Field of view 240x240 mm | Slice 77/155 | Head
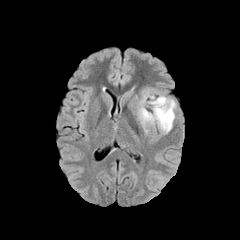
FLAIR MR image.
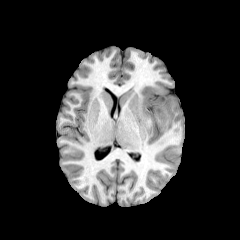
Same slice, T1-weighted MR.
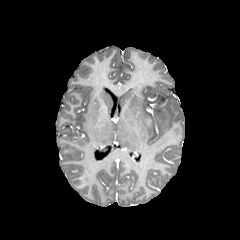
Post-contrast T1-weighted magnetic resonance.
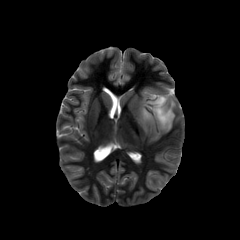
T2-weighted MRI.
Annotated regions:
* edema: <bbox>137, 89, 176, 134</bbox>